Slice index 472 | Image width 344 mm | CT scan slice | 512x512 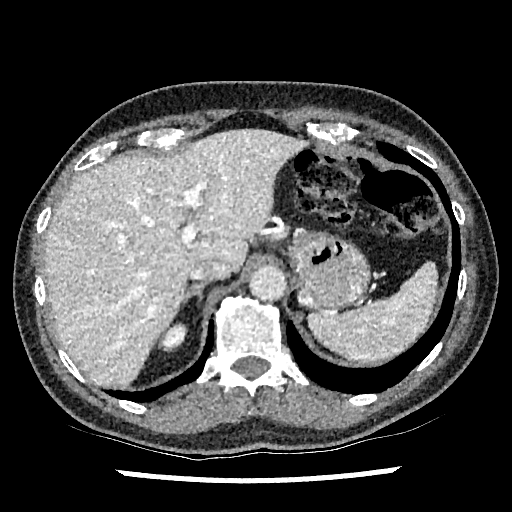 Liver = rect(43, 129, 307, 385).
Kidney = rect(164, 328, 183, 345).